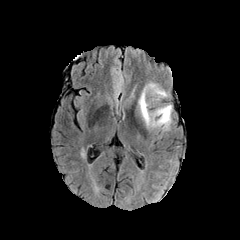
FLAIR MRI.
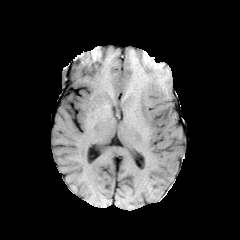
T1-weighted magnetic resonance.
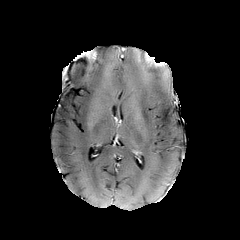
Post-contrast T1-weighted MR image of the same slice.
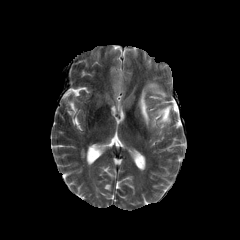
T2-weighted MRI.
Image size 240x240
Findings:
• edema: {"x1": 138, "y1": 82, "x2": 173, "y2": 129}